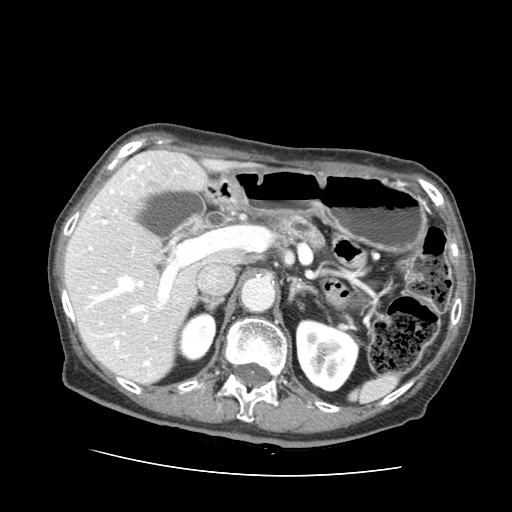

Abdomen; CT image
Pancreas: x1=276 y1=214 x2=329 y2=258.